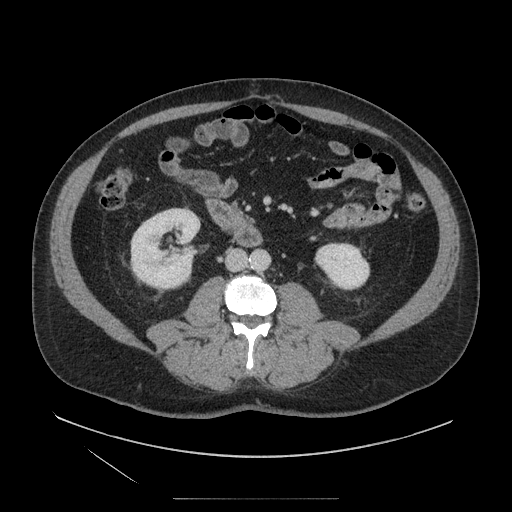 CT slice

Annotated regions:
• pancreas: bbox=[221, 207, 244, 236]